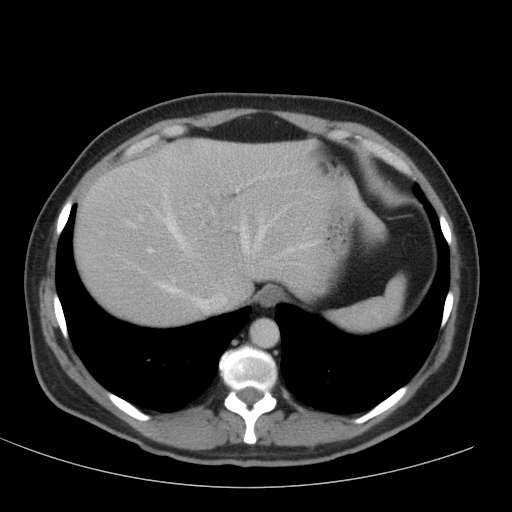
CT scan slice. Image size 512x512. Annotated regions:
• liver: (336,179,358,208), (357,209,374,224), (75,139,338,324)